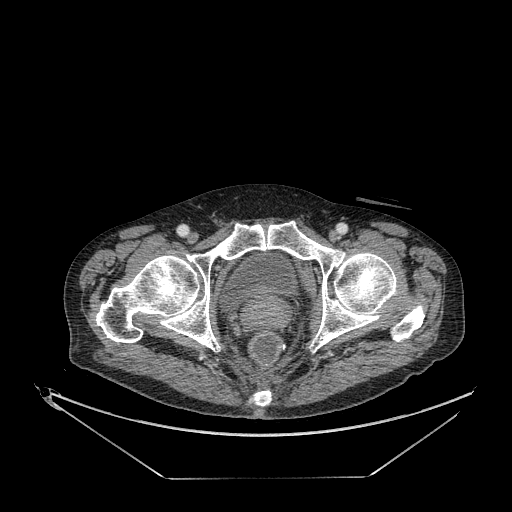
Lower abdomen, Computed tomography

<segmentation>
  <urinary_bladder>l=220, t=250, r=296, b=311</urinary_bladder>
</segmentation>